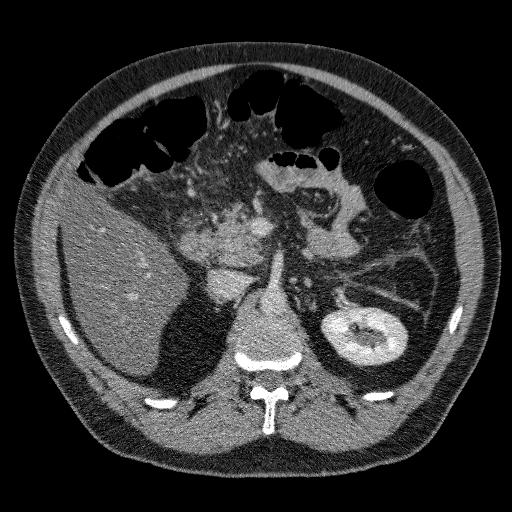 512x512 px, CT slice

Annotated regions:
* liver: l=61, t=181, r=184, b=373
* kidney: l=323, t=310, r=405, b=364
* liver lesion: l=133, t=233, r=142, b=240